FLAIR magnetic resonance.
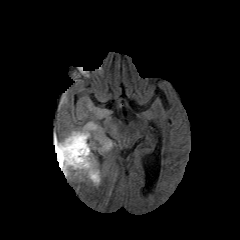
T1-weighted magnetic resonance.
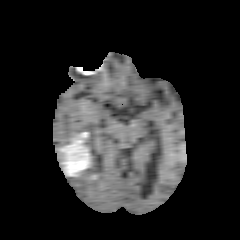
Post-contrast T1-weighted magnetic resonance.
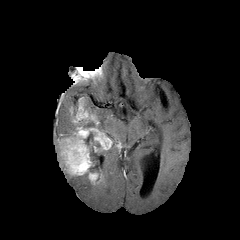
T2-weighted MR image.
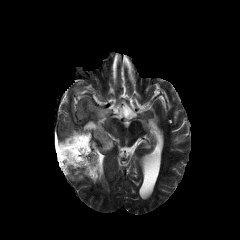
Brain, 240x240
Edema — 70, 173, 99, 184; 95, 155, 104, 180; 57, 128, 75, 139; 102, 136, 118, 155; 87, 102, 108, 119.
Enhancing tumor — 57, 120, 112, 182.
Non-enhancing tumor core — 54, 137, 62, 163; 83, 132, 101, 179.